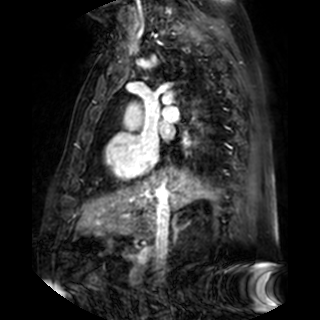 Magnetic resonance. Image size 320x320.
The left atrium lies within 163:128:169:137.